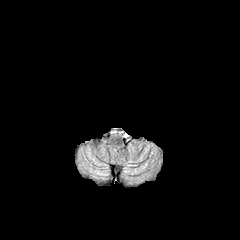
FLAIR MR image.
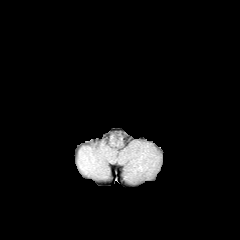
T1-weighted MR image of the same slice.
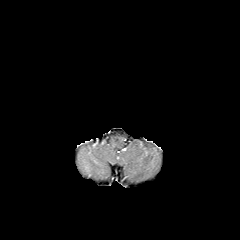
Post-contrast T1-weighted magnetic resonance of the same slice.
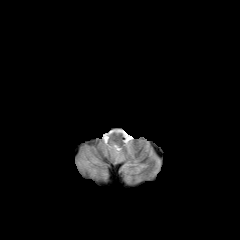
T2-weighted MR.
Head.
{
  "edema": [
    {"x1": 104, "y1": 145, "x2": 133, "y2": 156},
    {"x1": 98, "y1": 162, "x2": 107, "y2": 175},
    {"x1": 83, "y1": 148, "x2": 96, "y2": 167}
  ]
}